Brain.
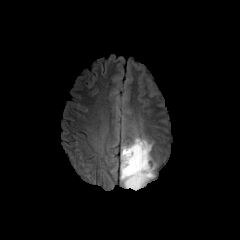
FLAIR MR.
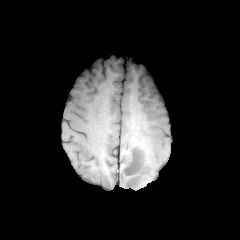
T1-weighted MR of the same slice.
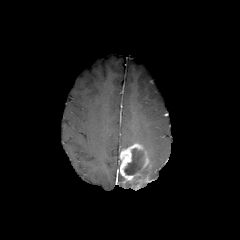
Post-contrast T1-weighted MR image of the same slice.
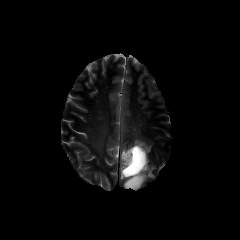
Same slice, T2-weighted MR image.
edema:
  - box=[121, 136, 152, 162]
  - box=[149, 164, 156, 179]
non-enhancing_tumor_core:
  - box=[124, 148, 144, 174]
enhancing_tumor:
  - box=[119, 143, 152, 189]